512x512 px. CT. Image width 400 mm. 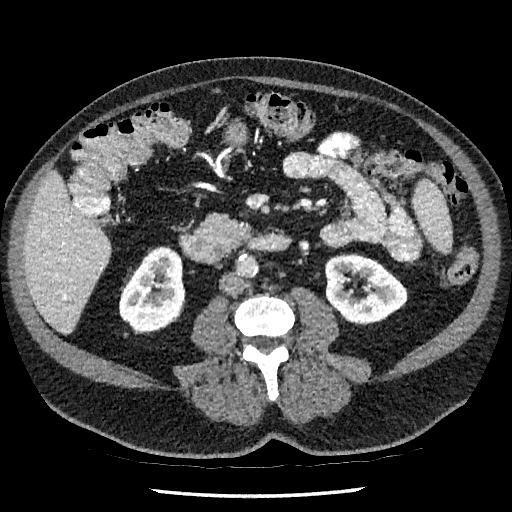
Liver: bbox(23, 169, 109, 333).
Kidney: bbox(120, 250, 184, 330); bbox(326, 255, 406, 322).